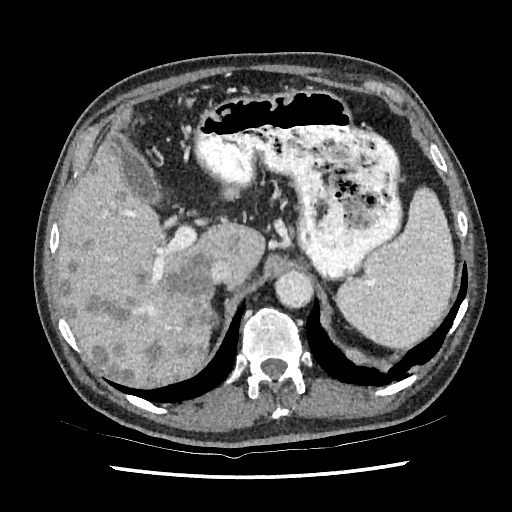 Computed tomography; 512x512 px
• liver: x1=55, y1=113, x2=263, y2=386
• hepatic lesion: x1=58, y1=280, x2=70, y2=297; x1=115, y1=190, x2=127, y2=201; x1=166, y1=252, x2=212, y2=307; x1=180, y1=307, x2=208, y2=328; x1=78, y1=237, x2=94, y2=252; x1=176, y1=342, x2=206, y2=358; x1=228, y1=234, x2=241, y2=256; x1=67, y1=260, x2=77, y2=273; x1=84, y1=294, x2=135, y2=324; x1=133, y1=272, x2=148, y2=285; x1=63, y1=305, x2=77, y2=321; x1=93, y1=344, x2=133, y2=382; x1=143, y1=340, x2=163, y2=369